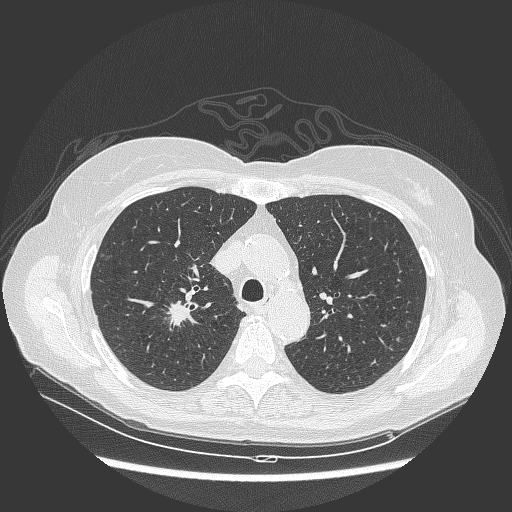
CT slice | 512x512 px

Lung tumor: bounding box bbox=[165, 302, 189, 327].